Slice 6/33; MRI
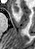

Anterior hippocampus: bounding box [13,5,18,12].